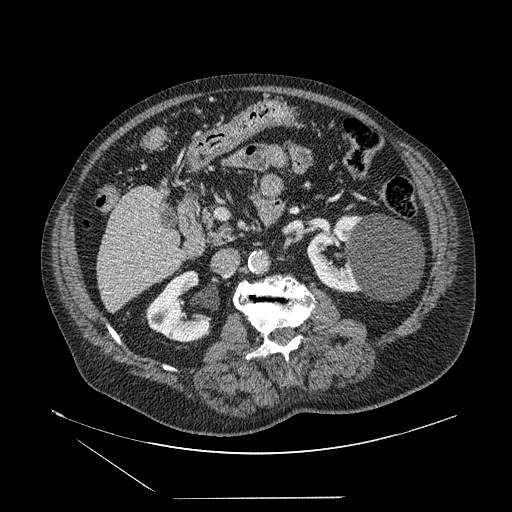
CT image, Image size 512x512

The pancreas is located at x1=201 y1=205 x2=237 y2=246.